Pelvis | Image width 320 mm | Slice 67 of 519 | 512x512 px | CT image 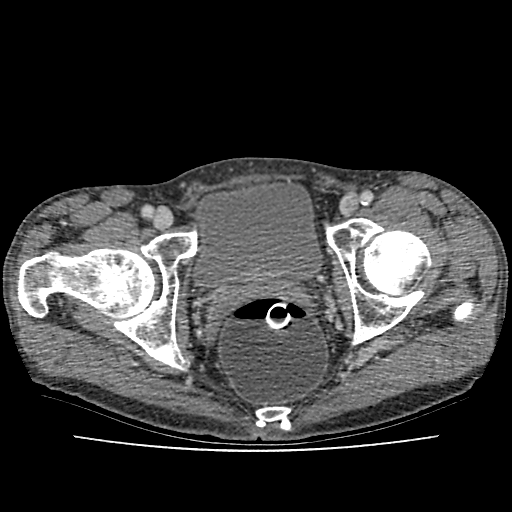 The urinary bladder is located at [x1=191, y1=180, x2=322, y2=298].